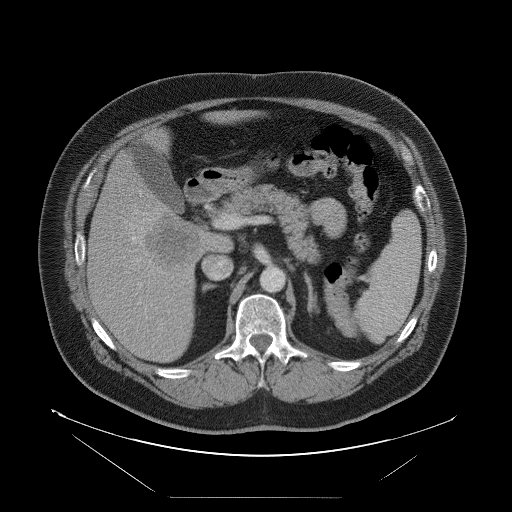
CT scan slice

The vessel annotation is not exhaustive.
liver tumor: bbox=[147, 214, 195, 269] | hepatic vessel: bbox=[136, 259, 141, 261]; bbox=[160, 270, 161, 272]; bbox=[149, 260, 151, 262]; bbox=[138, 301, 141, 303]; bbox=[154, 217, 157, 220]; bbox=[138, 282, 141, 285]; bbox=[132, 233, 135, 243]